Slice index 72. MRI slice.

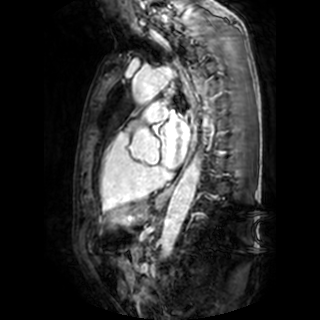

Annotated regions:
- left atrium: x1=161 y1=115 x2=189 y2=168